512x512 px; CT slice 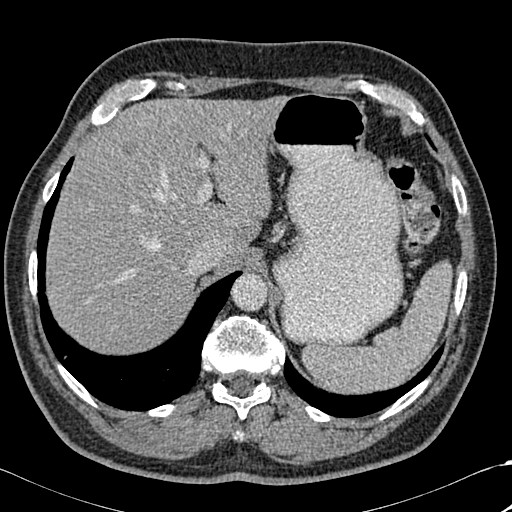 Lung — 37, 157, 241, 410; 432, 206, 438, 215; 284, 345, 443, 417.
Liver lesion — 122, 144, 136, 153.
Liver — 219, 259, 236, 263; 46, 98, 280, 354.
Bone — 28, 252, 36, 294; 149, 405, 174, 416; 381, 380, 427, 419; 43, 173, 58, 200; 58, 365, 95, 405; 359, 82, 423, 123; 452, 177, 466, 213; 455, 272, 466, 312; 202, 316, 284, 419; 306, 407, 329, 421; 91, 80, 154, 124.